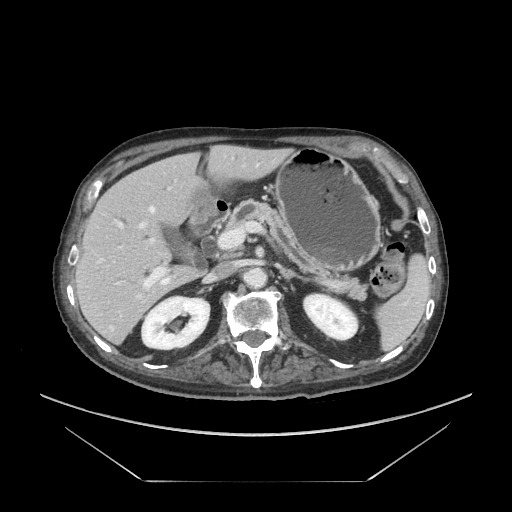 512x512, CT slice

The pancreas is bounded by bbox=[227, 200, 364, 298].